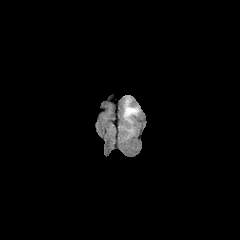
FLAIR MR.
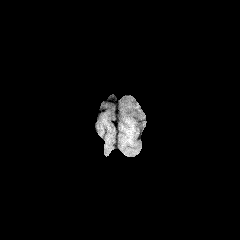
T1-weighted MRI of the same slice.
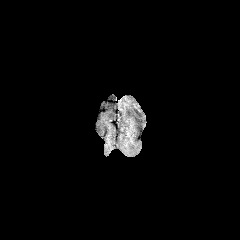
Post-contrast T1-weighted MRI.
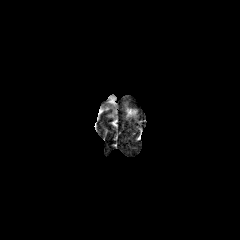
T2-weighted MRI of the same slice.
The edema appears at box=[124, 104, 137, 118].